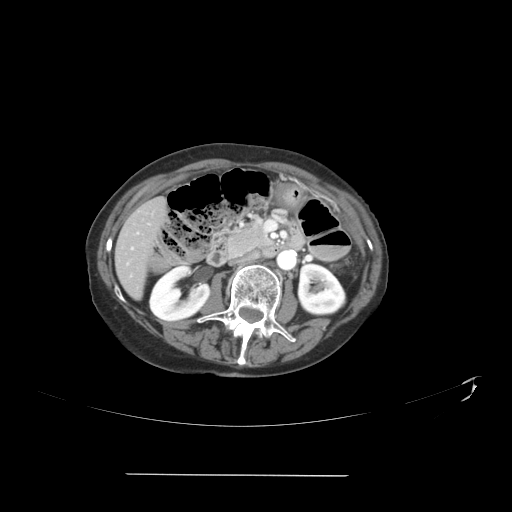
Liver. Image size 512x512. CT slice.

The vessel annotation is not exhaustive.
Segmented structures:
* hepatic vessel: (131, 247, 133, 249)